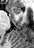
MR; Image size 34x48
• anterior hippocampus: bbox(13, 7, 20, 14)